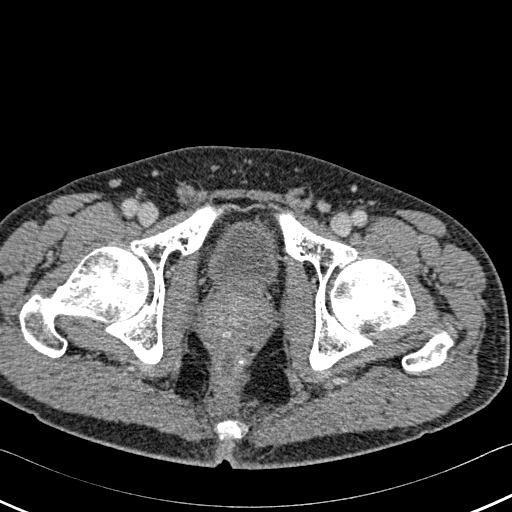

512x512 px | Lower abdomen | Computed tomography
Annotated regions:
• urinary bladder: <bbox>207, 218, 278, 296</bbox>
• bone: <bbox>20, 207, 216, 364</bbox>, <bbox>280, 214, 414, 370</bbox>, <bbox>216, 420, 246, 438</bbox>, <bbox>402, 332, 452, 370</bbox>